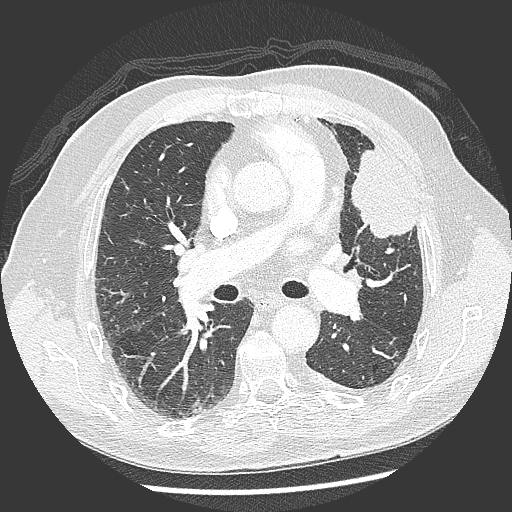 Chest, CT
Lung tumor: (351, 144, 415, 237).